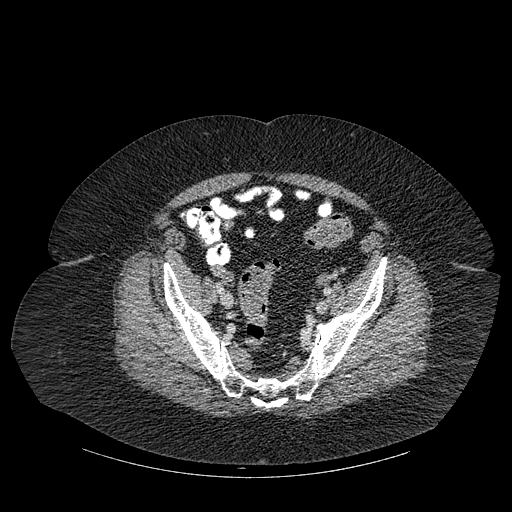
512x512, CT
Segmented structures:
• bone: bbox(164, 257, 386, 408); bbox(220, 245, 229, 262)